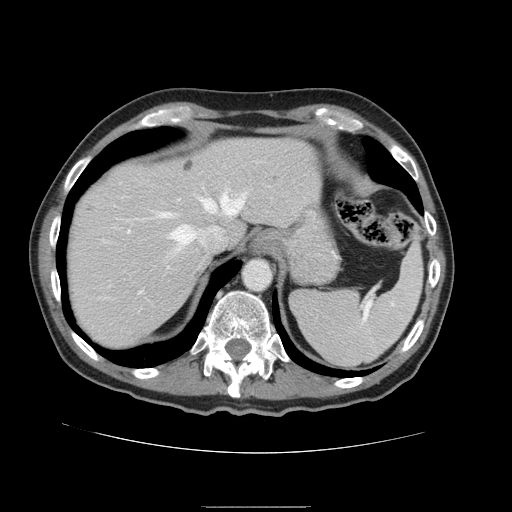
CT scan slice
<segmentation>
  <spleen>[289, 242, 422, 367]</spleen>
</segmentation>